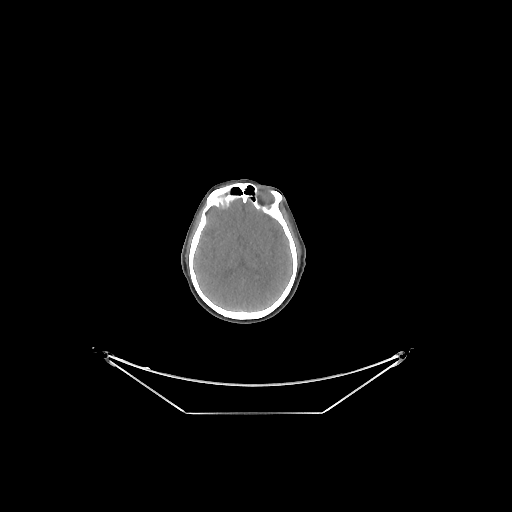

Head. 512x512. CT slice.

Brain = [193, 198, 292, 311].